FLAIR MR image.
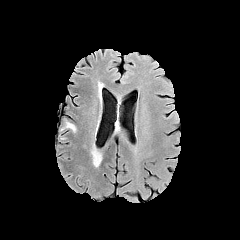
T1-weighted MRI.
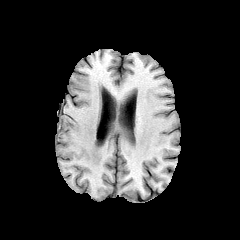
Post-contrast T1-weighted MR image.
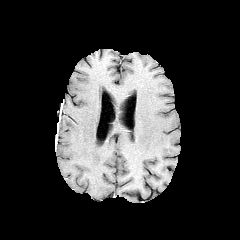
T2-weighted MR image.
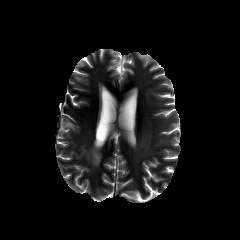
- edema: [x1=89, y1=143, x2=100, y2=166]